FLAIR magnetic resonance.
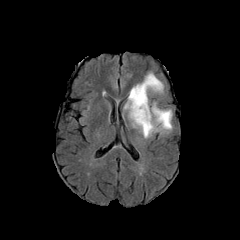
T1-weighted magnetic resonance.
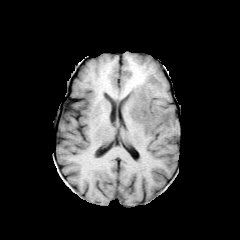
Post-contrast T1-weighted magnetic resonance.
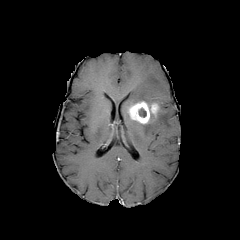
T2-weighted magnetic resonance.
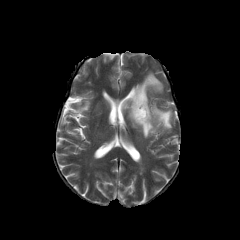
Head | 240x240
Non-enhancing tumor core at [139, 108, 146, 117].
Edema at [126, 73, 163, 104], [131, 107, 172, 138].
Enhancing tumor at [124, 101, 159, 124].